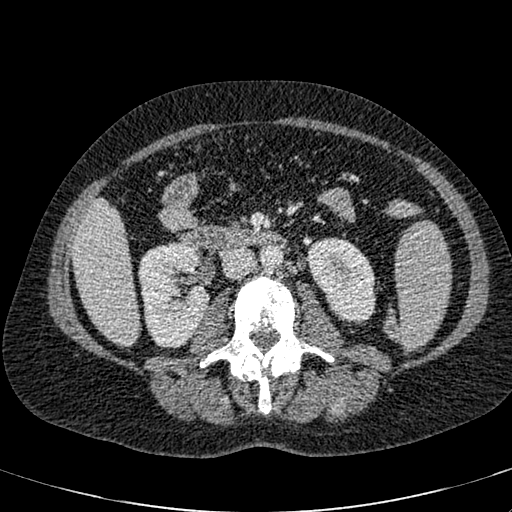

Image size 512x512, CT slice
The liver is at (x1=73, y1=200, x2=138, y2=344). 2 kidney regions are located at (x1=307, y1=238, x2=374, y2=321), (x1=139, y1=243, x2=208, y2=347).